CT image. Field of view 400x400 mm. Slice index 23.
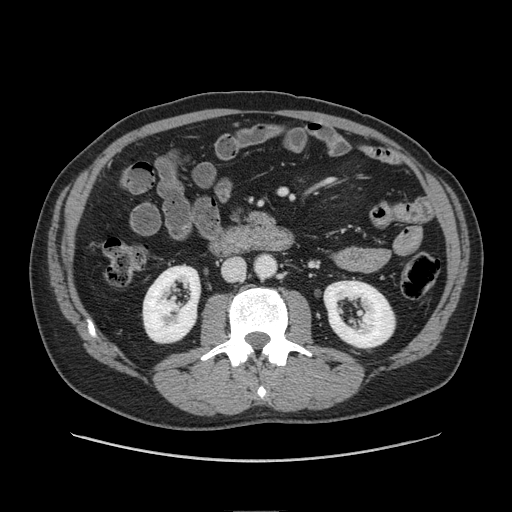

The pancreas lies within <bbox>227, 206, 277, 227</bbox>.